Image size 240x240. Brain.
FLAIR magnetic resonance.
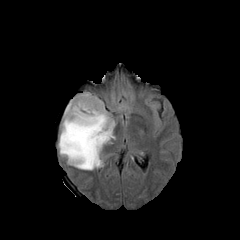
T1-weighted magnetic resonance.
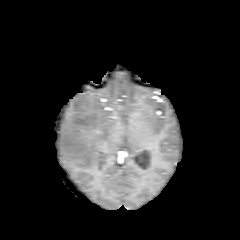
Post-contrast T1-weighted MR image.
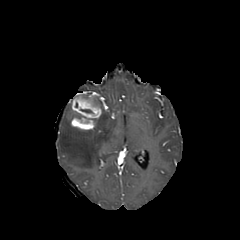
T2-weighted MR image.
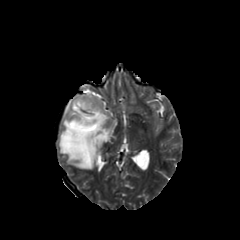
Segmented structures:
- enhancing tumor: 69, 94, 102, 129
- edema: 58, 104, 115, 169